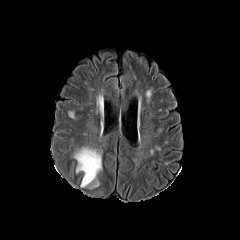
FLAIR magnetic resonance.
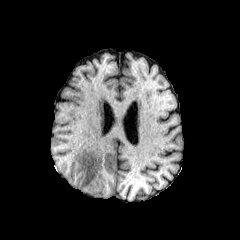
T1-weighted magnetic resonance of the same slice.
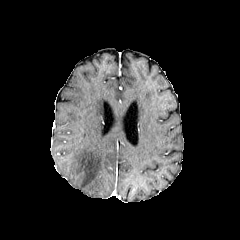
Post-contrast T1-weighted MRI of the same slice.
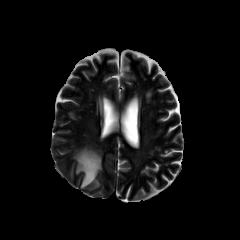
T2-weighted magnetic resonance.
Head
The edema is located at [74,148,102,188].